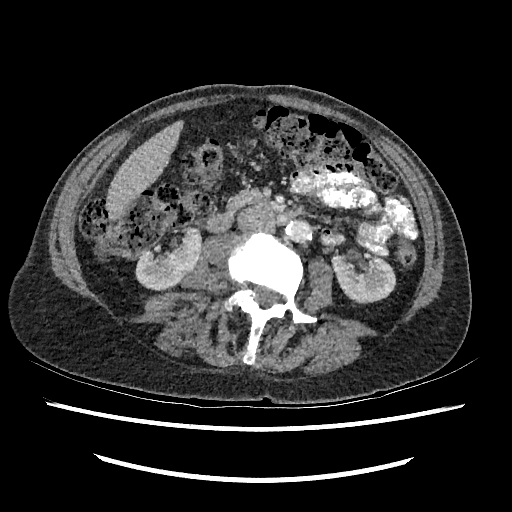 Abdomen | 512x512 | Computed tomography
Annotated regions:
• liver: {"x1": 107, "y1": 120, "x2": 183, "y2": 217}
• kidney: {"x1": 332, "y1": 256, "x2": 395, "y2": 301}, {"x1": 136, "y1": 236, "x2": 200, "y2": 289}